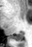

Medial temporal lobe, MR image

posterior hippocampus: {"x1": 10, "y1": 32, "x2": 22, "y2": 40}